Liver | Computed tomography | Field of view 432x432 mm 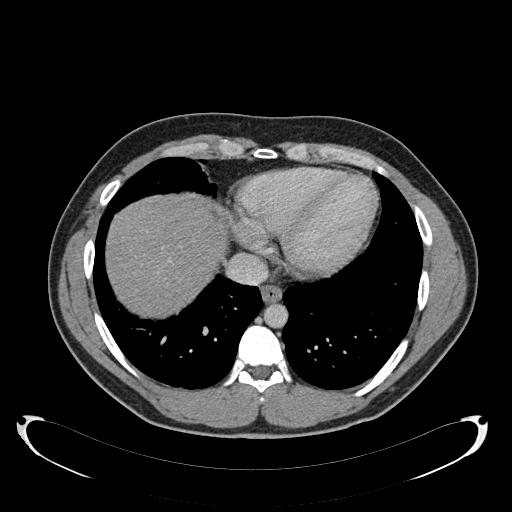
{"liver": ["l=107, t=196, r=226, b=314"]}